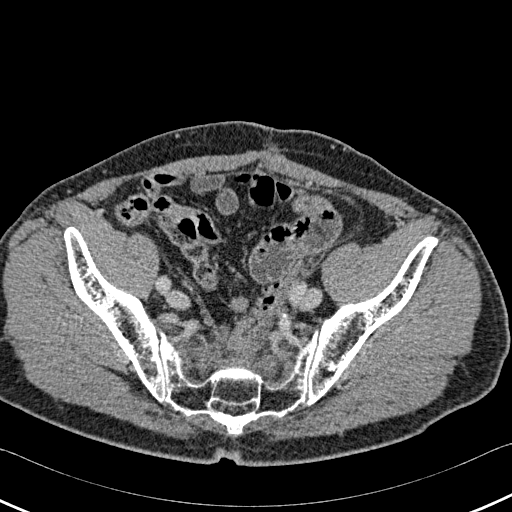
CT slice
<segmentation>
  <bone>[64, 227, 437, 433]</bone>
</segmentation>